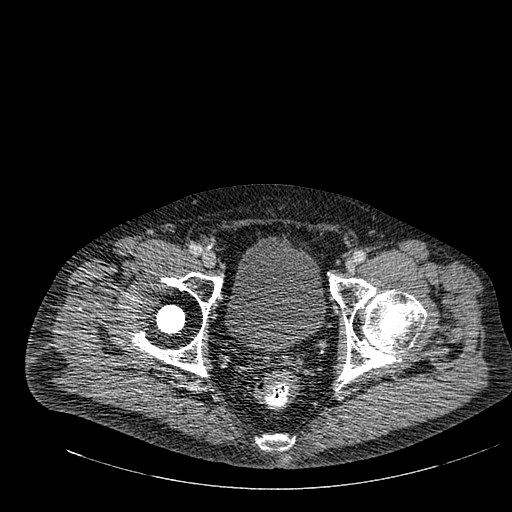

Pelvis, Computed tomography

Urinary bladder = region(225, 237, 325, 351).